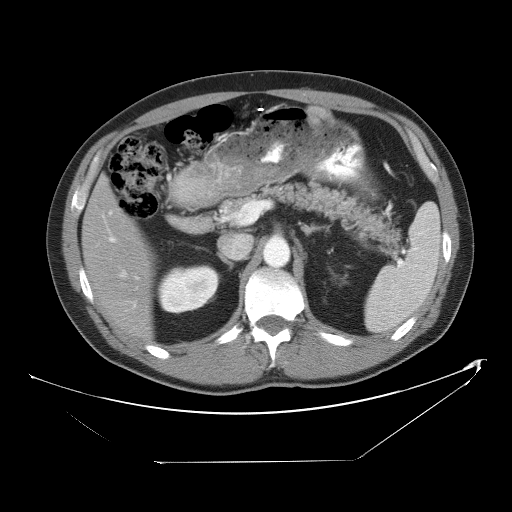 512x512. CT slice.
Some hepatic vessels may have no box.
hepatic_vessel:
  - <box>109,211,111,214</box>
  - <box>129,301,134,303</box>
  - <box>120,270,126,276</box>
  - <box>135,276,138,278</box>
  - <box>102,214,113,240</box>
  - <box>132,304,133,306</box>